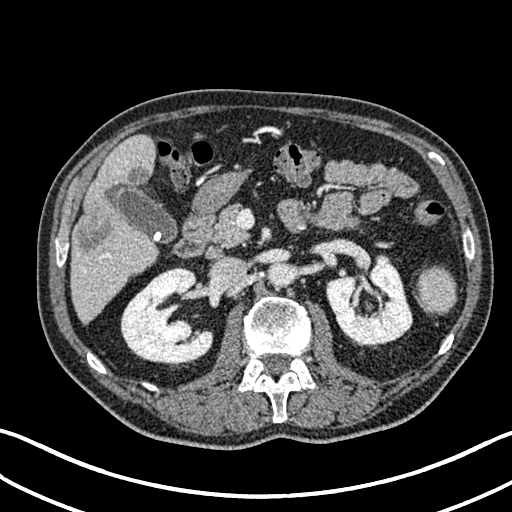
512x512 px | CT
The liver appears at [71, 136, 157, 322]. 2 hepatic lesion regions appear at [77, 201, 116, 251], [128, 167, 148, 182]. 2 kidney regions are bounded by [121, 269, 219, 362], [327, 246, 411, 344].